CT image; Abdomen; Image size 512x512; Slice 341 of 588
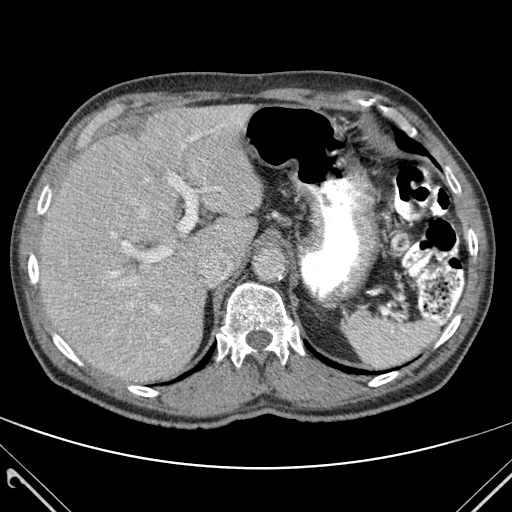 Annotated regions:
* liver: {"x1": 41, "y1": 104, "x2": 261, "y2": 381}
* bone: {"x1": 468, "y1": 230, "x2": 477, "y2": 254}, {"x1": 38, "y1": 186, "x2": 50, "y2": 214}, {"x1": 28, "y1": 255, "x2": 38, "y2": 282}, {"x1": 436, "y1": 315, "x2": 460, "y2": 346}, {"x1": 446, "y1": 167, "x2": 460, "y2": 192}, {"x1": 129, "y1": 386, "x2": 157, "y2": 396}, {"x1": 53, "y1": 334, "x2": 81, "y2": 364}, {"x1": 216, "y1": 283, "x2": 304, "y2": 366}, {"x1": 369, "y1": 372, "x2": 397, "y2": 386}
* lung: {"x1": 310, "y1": 347, "x2": 360, "y2": 373}, {"x1": 394, "y1": 129, "x2": 428, "y2": 155}, {"x1": 194, "y1": 351, "x2": 211, "y2": 370}